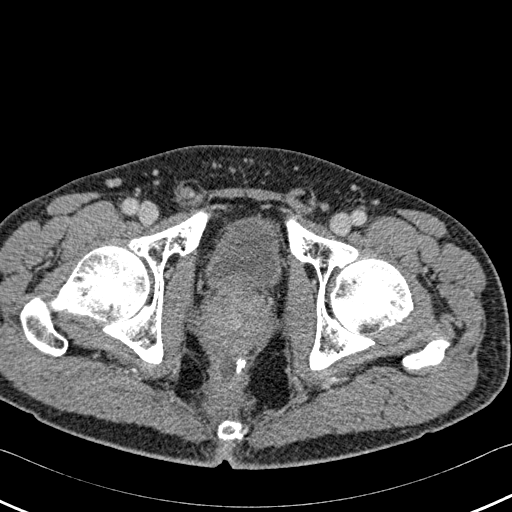 Pelvis; CT

The urinary bladder is at (x1=205, y1=215, x2=283, y2=298). 4 bone regions are located at (x1=287, y1=219, x2=412, y2=370), (x1=216, y1=421, x2=244, y2=439), (x1=403, y1=339, x2=448, y2=368), (x1=21, y1=212, x2=207, y2=364).